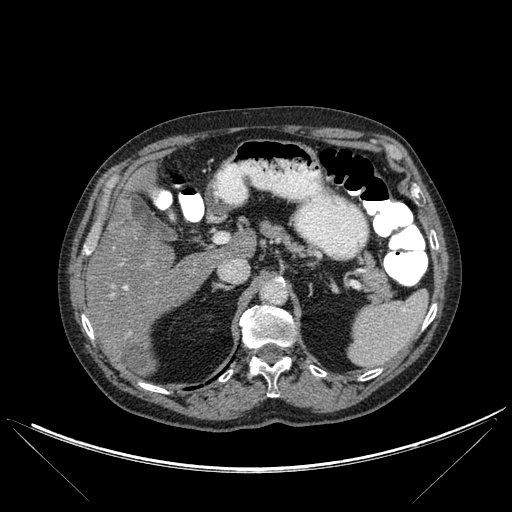

CT slice; Abdomen
9 bone regions are bounded by 430, 231, 438, 249; 359, 369, 381, 380; 219, 370, 232, 381; 422, 304, 436, 328; 239, 305, 296, 348; 250, 356, 290, 397; 82, 315, 93, 338; 140, 383, 167, 393; 310, 365, 326, 376. 3 liver regions are located at 125, 164, 156, 195; 86, 199, 216, 375; 213, 232, 256, 263. The hepatic lesion appears at 121, 343, 150, 371.